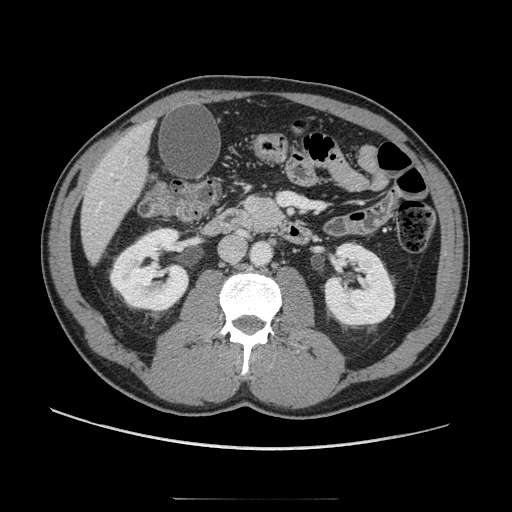
CT
pancreas:
  - bbox=[238, 194, 288, 235]